CT scan slice, 512x512 px, Abdomen, Slice index 187

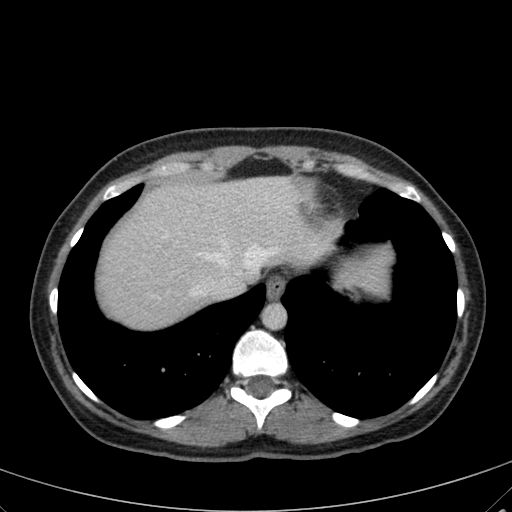
• liver: (left=339, top=246, right=392, bottom=293), (left=96, top=176, right=341, bottom=329)